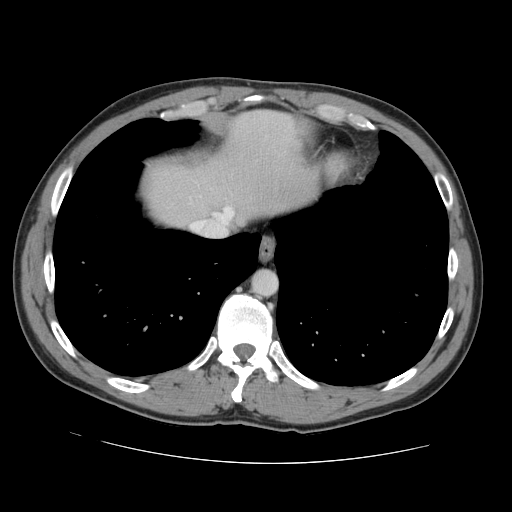
CT image, Abdomen
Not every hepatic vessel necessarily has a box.
hepatic_vessel:
  - left=213, top=208, right=232, bottom=223